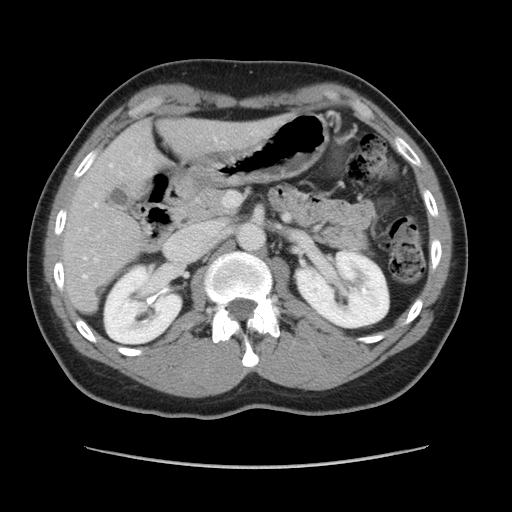
CT slice. Abdomen.

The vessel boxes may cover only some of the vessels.
Hepatic vessel = (x1=85, y1=228, x2=87, y2=230), (x1=83, y1=274, x2=87, y2=277), (x1=110, y1=164, x2=112, y2=167), (x1=94, y1=256, x2=98, y2=262), (x1=214, y1=137, x2=216, y2=140), (x1=133, y1=158, x2=140, y2=164), (x1=94, y1=203, x2=97, y2=206), (x1=91, y1=250, x2=93, y2=251), (x1=84, y1=256, x2=87, y2=259), (x1=119, y1=171, x2=122, y2=175).